FLAIR MR image.
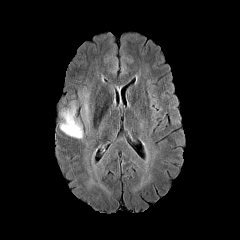
T1-weighted magnetic resonance.
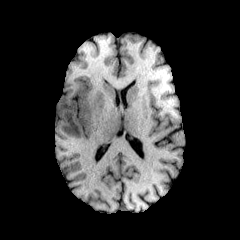
Post-contrast T1-weighted MR.
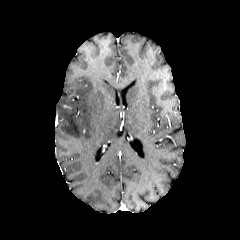
T2-weighted MR.
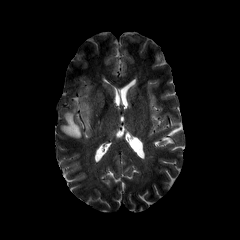
Edema: <box>59,103,82,139</box>, <box>78,90,89,125</box>.